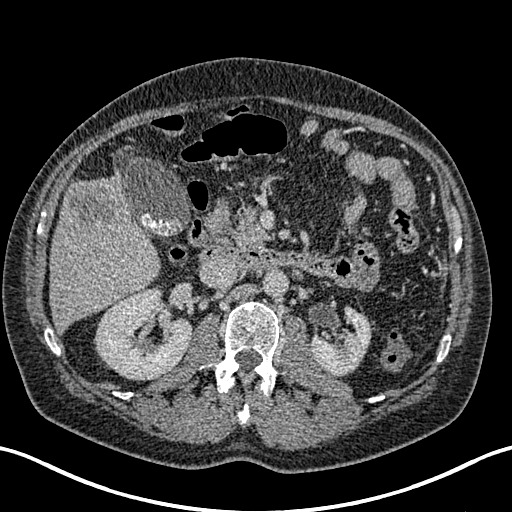

CT scan slice; 512x512 px; Abdomen
2 kidney regions appear at [x1=312, y1=308, x2=369, y2=375], [x1=96, y1=290, x2=191, y2=379]. The liver lesion lies within [x1=65, y1=182, x2=120, y2=226]. The liver is at [x1=49, y1=177, x2=160, y2=331].